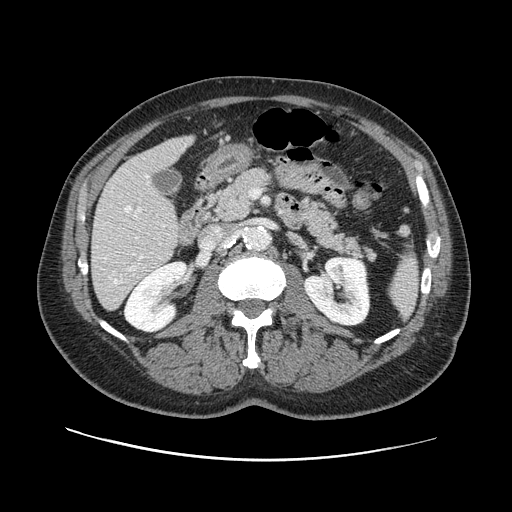 CT
2 pancreas regions are bounded by 212:166:277:222, 294:196:377:264.